Pelvis; CT slice 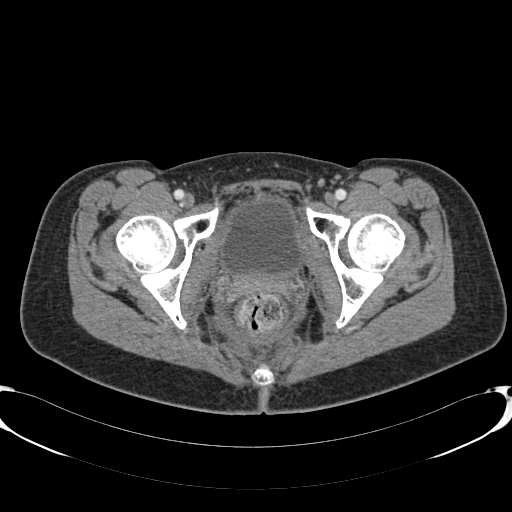

Urinary bladder — 219:200:301:273.